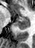 Magnetic resonance. Medial temporal lobe.

- anterior hippocampus: box(20, 17, 25, 17)
- posterior hippocampus: box(17, 18, 29, 31)